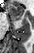
MR; Medial temporal lobe
The anterior hippocampus is bounded by [9,4,23,20].